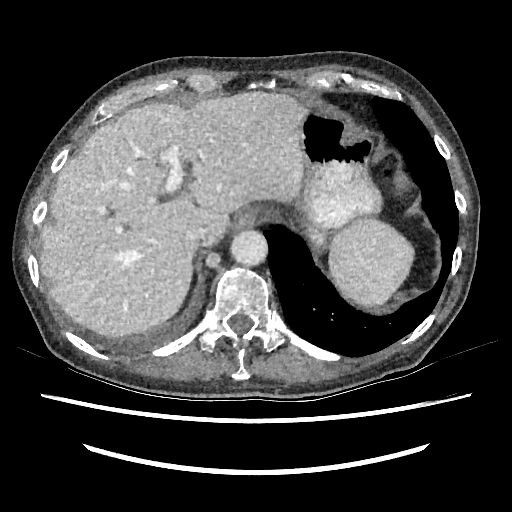

CT slice
The liver is located at x1=40 y1=91 x2=304 y2=335.